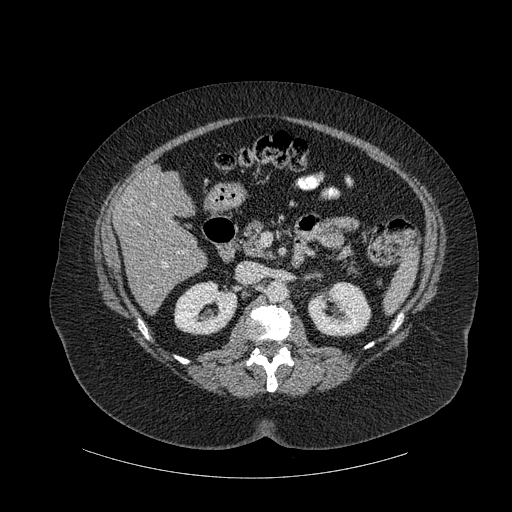
Computed tomography, Image size 512x512, Liver
5 bone regions are bounded by [248, 305, 290, 341], [138, 319, 148, 338], [247, 347, 293, 391], [392, 314, 403, 330], [175, 355, 188, 363]. 2 kidney regions are located at [175, 282, 236, 333], [309, 283, 370, 335]. The liver lies within [113, 166, 207, 306].